Computed tomography
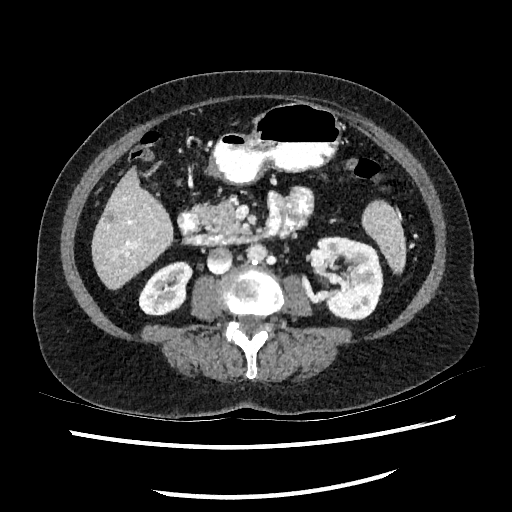
kidney:
  - 311,238,381,318
  - 140,262,191,314
liver_lesion:
  - 105,211,114,222
liver:
  - 92,167,171,287